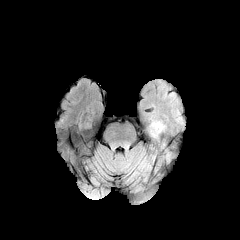
FLAIR MR.
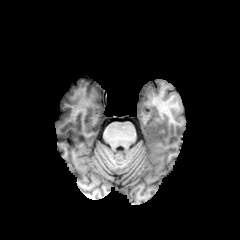
T1-weighted MR.
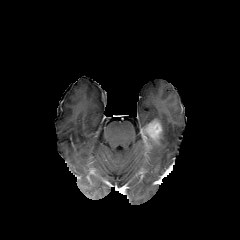
Post-contrast T1-weighted MRI.
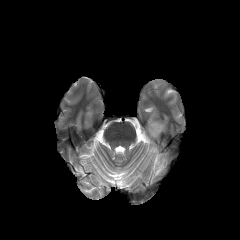
T2-weighted magnetic resonance.
240x240 px
Enhancing tumor at <box>144,119,162,143</box>.